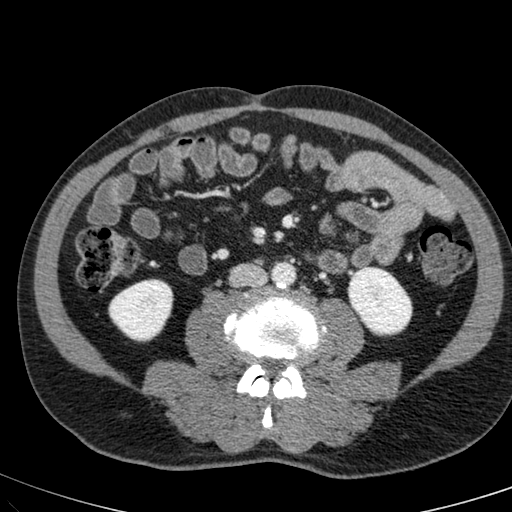 Image size 512x512, CT scan slice

{
  "kidney": [
    "bbox(349, 268, 410, 332)",
    "bbox(110, 280, 171, 338)"
  ]
}